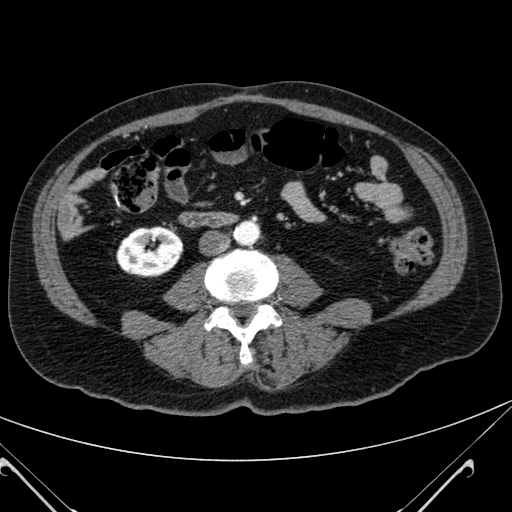
Abdomen. CT.
Annotated regions:
• kidney: (x1=117, y1=227, x2=181, y2=275)